Liver. 512x512 px. Slice index 466. CT scan slice.

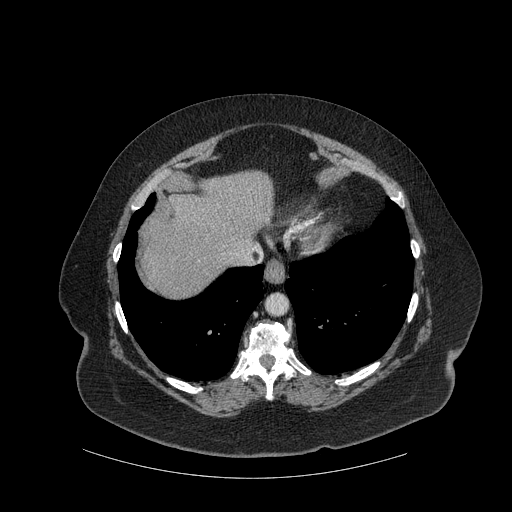

2 lung regions appear at region(118, 193, 263, 379); region(285, 197, 413, 374). 8 bone regions are bounded by region(113, 243, 121, 261); region(335, 362, 379, 385); region(407, 293, 417, 321); region(391, 192, 402, 203); region(115, 302, 127, 332); region(167, 378, 201, 393); region(231, 322, 310, 399); region(411, 240, 419, 257). The liver is bounded by region(141, 171, 274, 299).